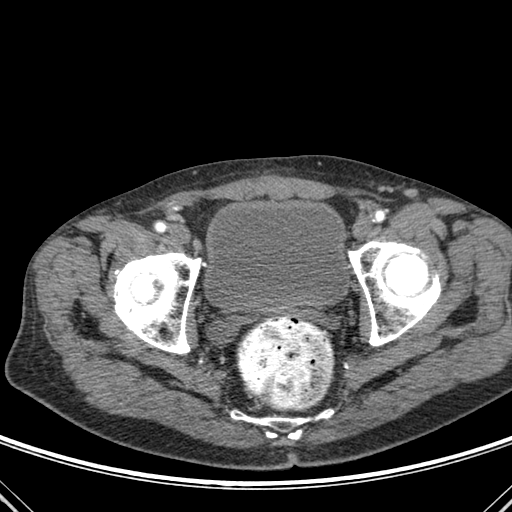
CT scan slice, Pelvis
bone: box(113, 252, 204, 353); box(288, 429, 301, 439); box(314, 410, 333, 420); box(348, 240, 440, 345); box(231, 411, 312, 431); box(266, 432, 276, 437) | urinary bladder: box(206, 201, 350, 313)